CT; Slice 40/45

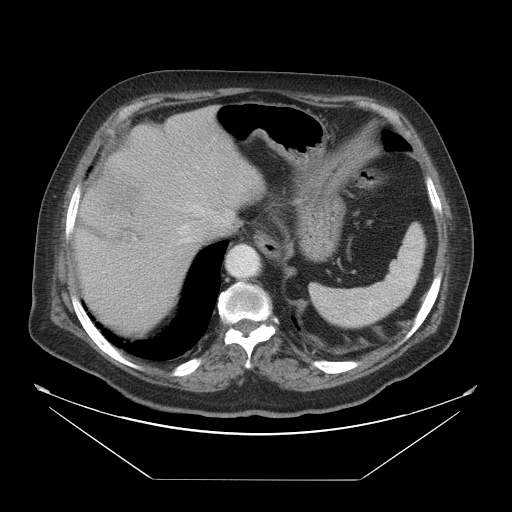

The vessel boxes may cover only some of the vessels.
<segmentation>
  <hepatic_vessel>(201,217,229,241)</hepatic_vessel>
  <liver_tumor>(94,165,147,216), (112,225,151,250)</liver_tumor>
</segmentation>